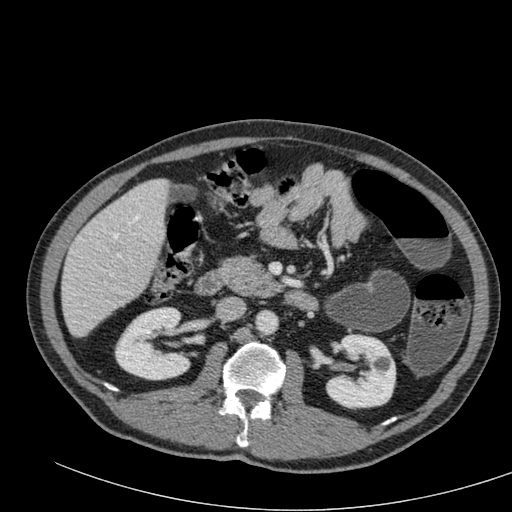

CT scan slice; Image size 512x512; Abdomen

* kidney: left=116, top=308, right=189, bottom=379; left=327, top=335, right=395, bottom=407
* liver: left=62, top=179, right=167, bottom=336